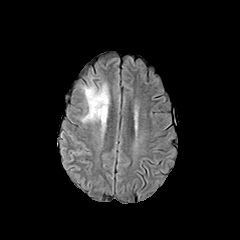
FLAIR MRI.
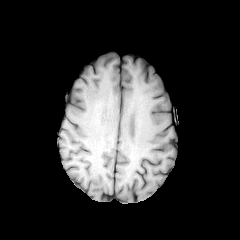
Same slice, T1-weighted magnetic resonance.
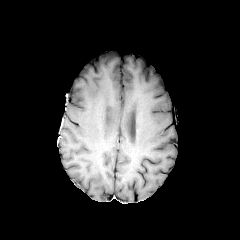
Post-contrast T1-weighted MRI of the same slice.
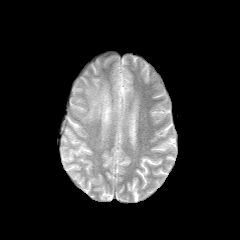
T2-weighted MRI.
240x240
Findings:
• edema: 81:77:110:135